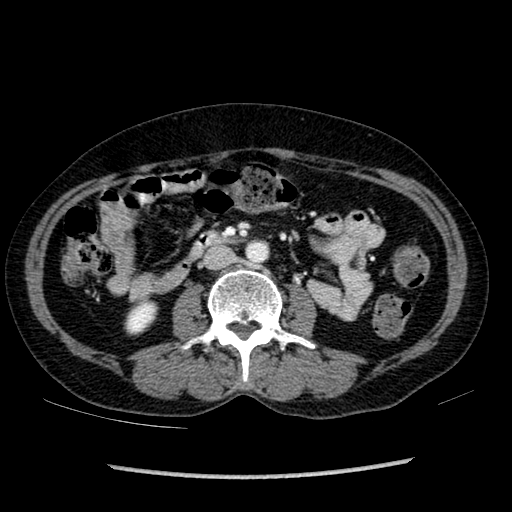
Abdomen, CT slice, 512x512

<segmentation>
  <kidney>[128, 303, 154, 331]</kidney>
</segmentation>